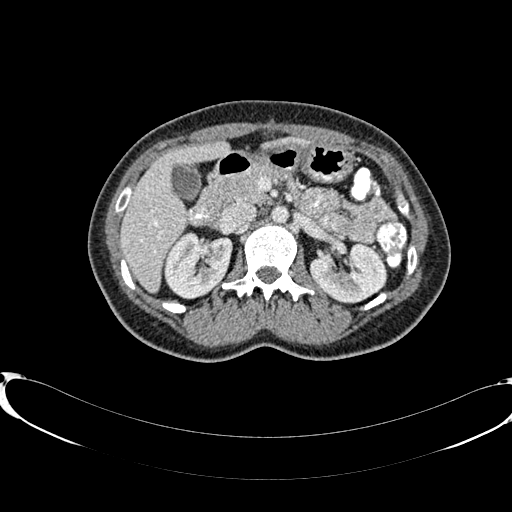
512x512 | Liver | CT slice
Kidney = rect(166, 235, 230, 297); rect(311, 245, 385, 301).
Liver = rect(120, 143, 229, 292); rect(263, 137, 308, 147).